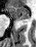 MRI slice; Hippocampus; 36x47
Anterior hippocampus: [x1=9, y1=6, x2=30, y2=20].